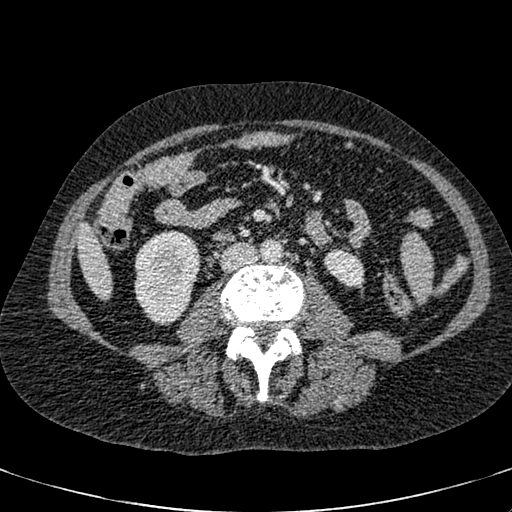 Abdomen; Computed tomography; 512x512
2 kidney regions appear at x1=135, y1=231, x2=199, y2=323; x1=324, y1=250, x2=358, y2=285. The liver lies within x1=76, y1=225, x2=111, y2=295.